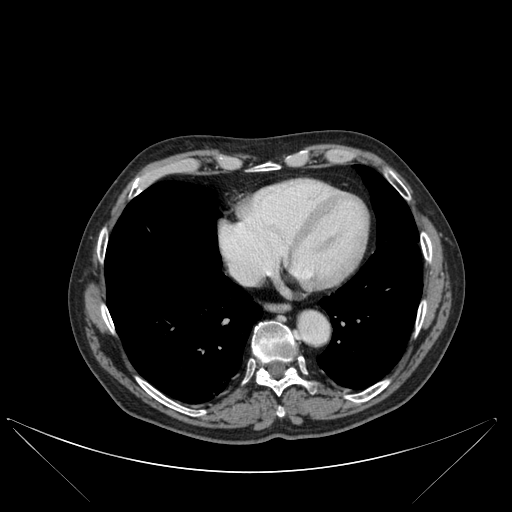
Computed tomography.
Lung — [317, 165, 422, 389], [105, 181, 262, 403].
Bone — [244, 321, 296, 382], [257, 368, 317, 395], [136, 378, 205, 415], [130, 176, 148, 195], [97, 229, 107, 260], [421, 232, 431, 260], [345, 380, 388, 402], [254, 164, 278, 170], [101, 306, 113, 331], [297, 356, 308, 373], [416, 301, 426, 332].